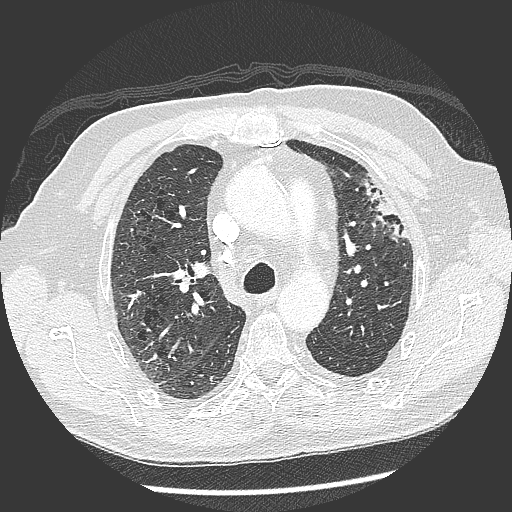

512x512 px; Computed tomography
Lung tumor — <bbox>361, 174, 408, 243</bbox>.